CT slice | Image width 386 mm | Liver
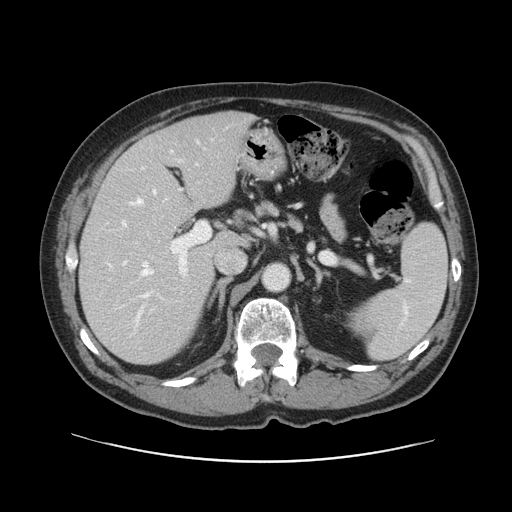 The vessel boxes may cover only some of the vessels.
Segmented structures:
• hepatic vessel: x1=108, y1=263, x2=111, y2=267; x1=142, y1=168, x2=144, y2=169; x1=197, y1=141, x2=198, y2=143; x1=135, y1=310, x2=141, y2=326; x1=153, y1=189, x2=155, y2=193; x1=122, y1=221, x2=125, y2=226; x1=142, y1=262, x2=153, y2=274; x1=123, y1=262, x2=126, y2=264; x1=170, y1=150, x2=172, y2=152; x1=195, y1=163, x2=197, y2=165; x1=140, y1=294, x2=148, y2=297; x1=129, y1=198, x2=142, y2=204